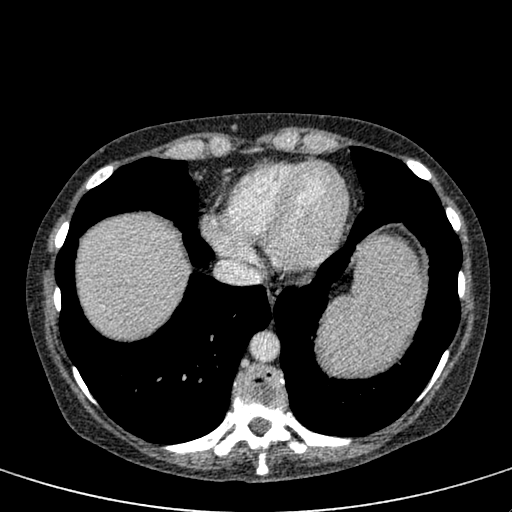 Abdomen, CT slice, 512x512 px
<segmentation>
  <liver>[77, 217, 185, 336]</liver>
</segmentation>